Liver, 512x512, CT
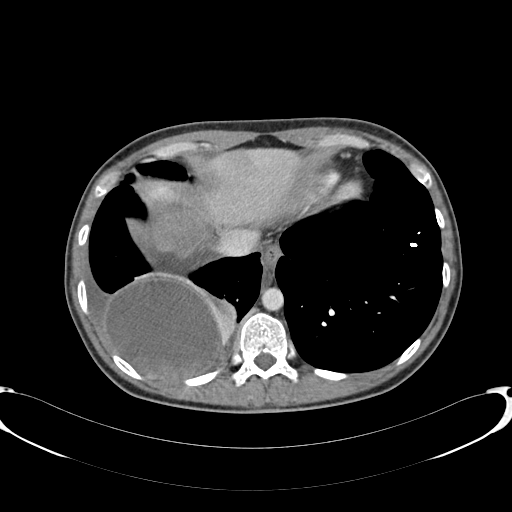 Annotated regions:
- liver: rect(144, 181, 171, 200); rect(202, 149, 304, 226)
- hepatic lesion: rect(231, 152, 251, 168)